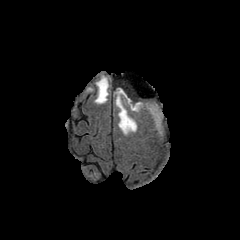
FLAIR MR image.
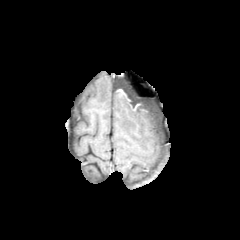
T1-weighted MR.
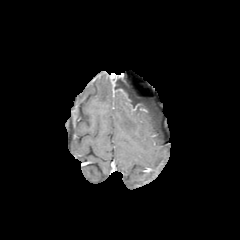
Post-contrast T1-weighted magnetic resonance of the same slice.
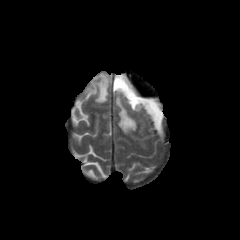
Same slice, T2-weighted MR.
240x240 | Brain
Non-enhancing tumor core: (x1=128, y1=96, x2=160, y2=118).
Edema: (x1=115, y1=86, x2=162, y2=134), (x1=87, y1=75, x2=110, y2=103).